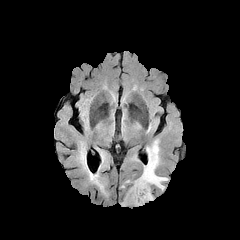
FLAIR MR image.
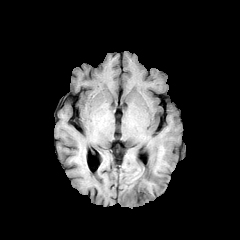
T1-weighted magnetic resonance.
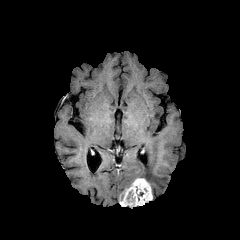
Post-contrast T1-weighted magnetic resonance of the same slice.
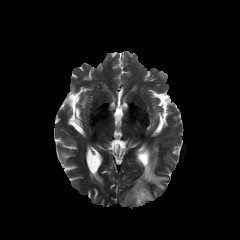
T2-weighted MRI.
Brain, 240x240
<segmentation>
  <edema><box>140,139,168,190</box></edema>
  <enhancing_tumor><box>120,177,152,206</box></enhancing_tumor>
</segmentation>